Image width 449 mm | Liver | Computed tomography | 512x512 | Slice 17/40
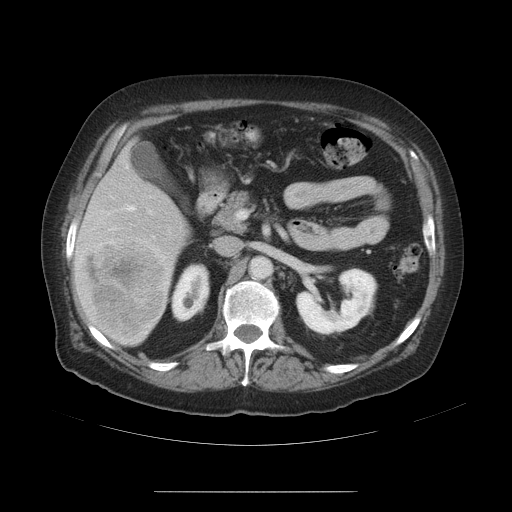

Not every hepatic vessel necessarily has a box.
6 hepatic vessel regions are located at {"x1": 110, "y1": 240, "x2": 113, "y2": 241}, {"x1": 149, "y1": 210, "x2": 151, "y2": 213}, {"x1": 109, "y1": 228, "x2": 118, "y2": 230}, {"x1": 126, "y1": 205, "x2": 134, "y2": 210}, {"x1": 76, "y1": 251, "x2": 82, "y2": 261}, {"x1": 157, "y1": 250, "x2": 158, "y2": 252}. The liver tumor is bounded by {"x1": 77, "y1": 241, "x2": 169, "y2": 345}.